Image width 400 mm, Image size 320x320, MR image, Slice 84/120 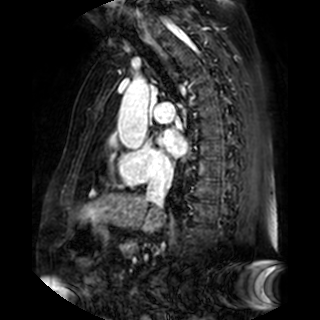
Annotated regions:
* left atrium: <bbox>158, 129, 187, 157</bbox>